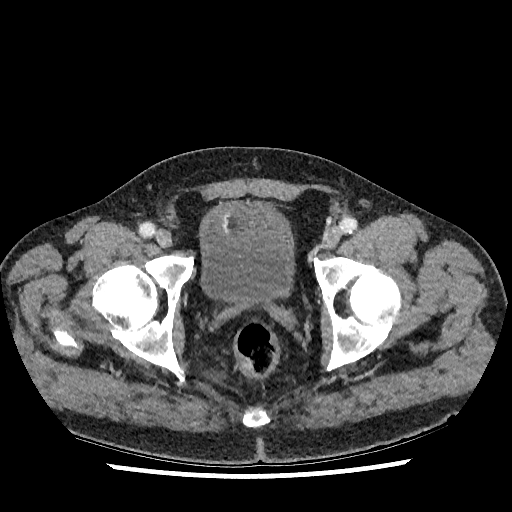
512x512, CT slice
Urinary bladder = (x1=200, y1=199, x2=294, y2=309).